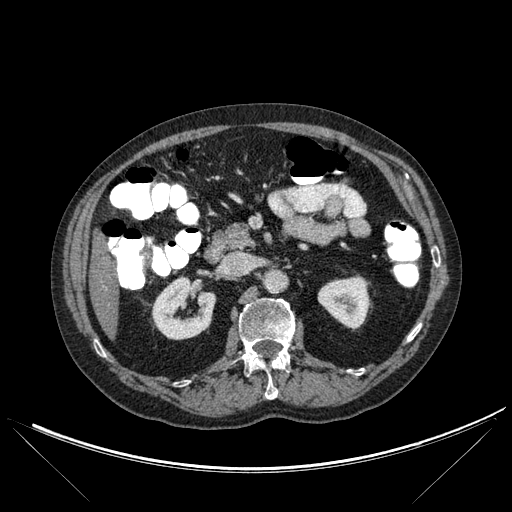

CT scan slice
<segmentation>
  <kidney>318,277,369,328; 152,277,215,339</kidney>
  <bone>348,368,363,375; 239,298,294,399; 433,251,440,266; 407,324,420,341</bone>
  <liver>89,231,120,338</liver>
</segmentation>